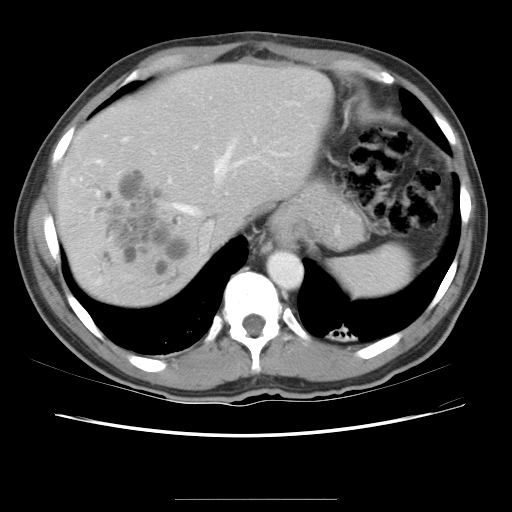 CT scan slice
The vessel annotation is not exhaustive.
The liver tumor is at bbox(90, 164, 194, 288). 9 hepatic vessel regions appear at bbox(201, 246, 206, 251); bbox(167, 178, 171, 181); bbox(207, 222, 213, 228); bbox(194, 145, 197, 147); bbox(253, 137, 256, 141); bbox(175, 203, 195, 213); bbox(122, 137, 127, 140); bbox(97, 159, 101, 162); bbox(214, 144, 259, 177).